CT image, 512x512, Field of view 480x480 mm 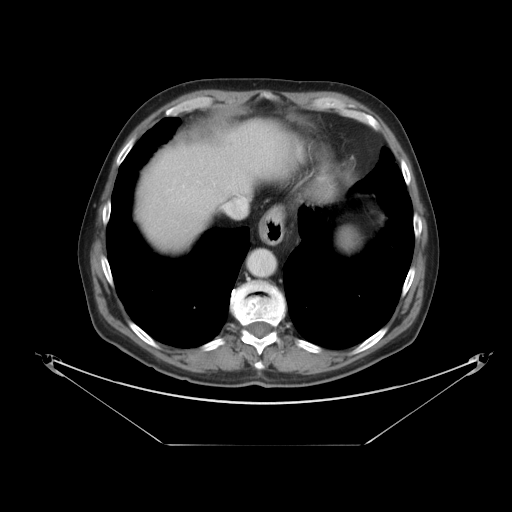
The spleen appears at <box>337,228,360,252</box>.